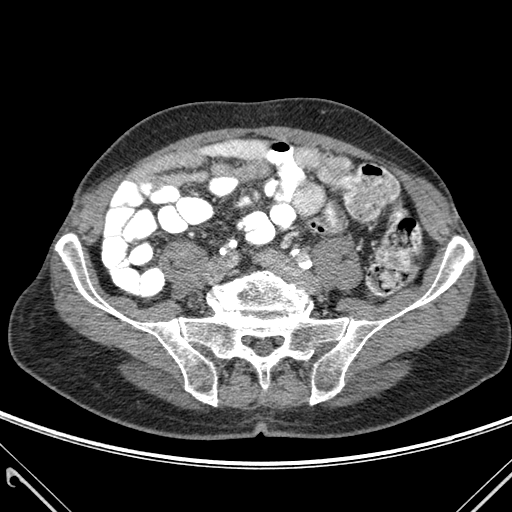
CT slice
<segmentation>
  <bone>l=55, t=234, r=472, b=405</bone>
</segmentation>